CT image. Image size 512x512. Lower abdomen.

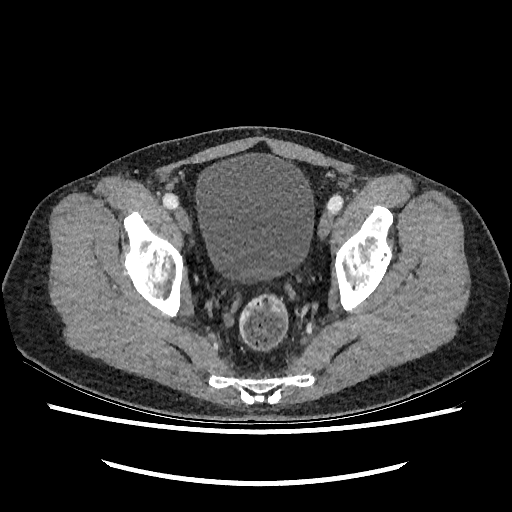

The urinary bladder is bounded by {"x1": 195, "y1": 153, "x2": 314, "y2": 283}.